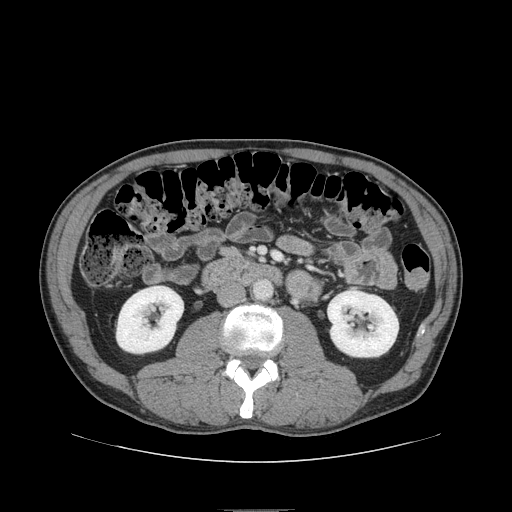

CT. Pancreas: bounding box bbox(221, 246, 239, 256).